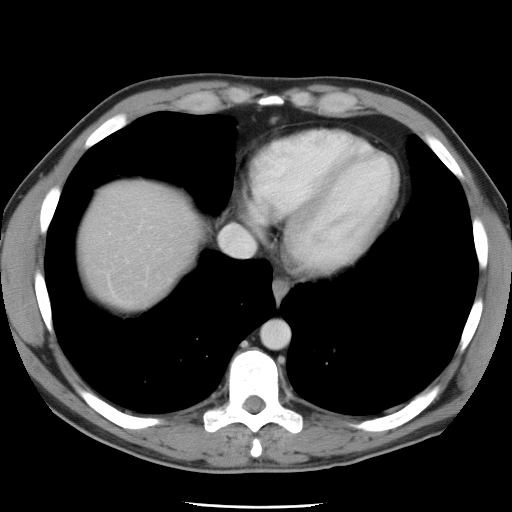

Abdomen, CT slice

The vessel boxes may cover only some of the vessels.
Findings:
- hepatic vessel: (220,225,255,255)